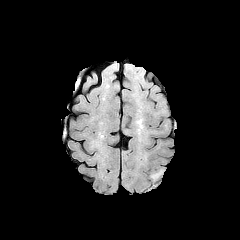
FLAIR MRI.
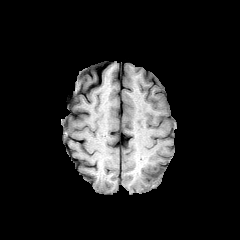
T1-weighted MR of the same slice.
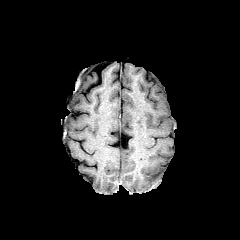
Post-contrast T1-weighted MR image of the same slice.
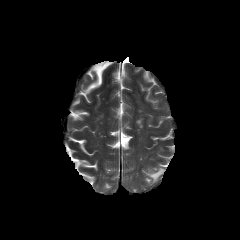
T2-weighted magnetic resonance.
Brain
The edema lies within rect(151, 168, 162, 179).